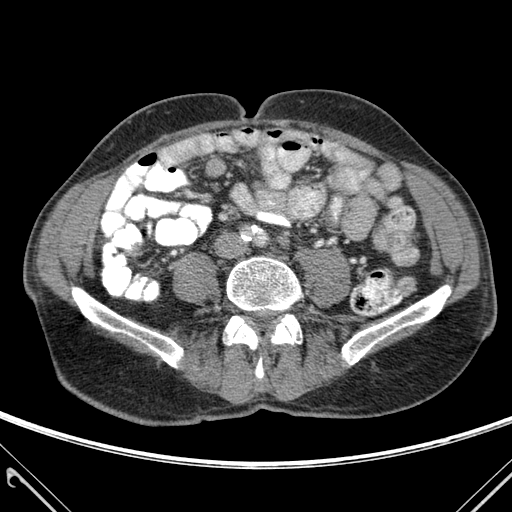
CT slice

bone: [225,316,257,348], [271,314,301,343], [342,285,450,364], [227,257,300,310], [256,359,263,377], [72,288,182,367]